FLAIR MR.
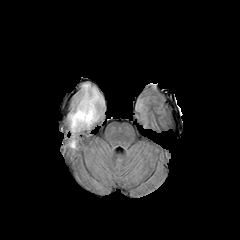
T1-weighted MRI.
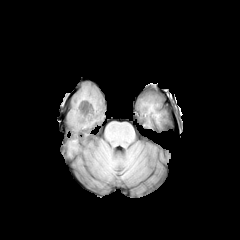
Post-contrast T1-weighted MR.
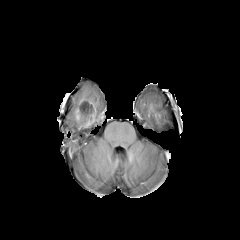
T2-weighted MR.
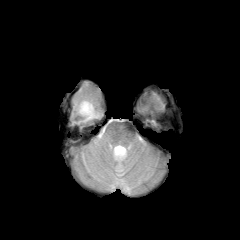
Image size 240x240. Brain.
The non-enhancing tumor core is at <box>81,102,101,120</box>. 2 edema regions are located at <box>70,139,76,147</box>, <box>68,84,103,132</box>.